FLAIR magnetic resonance.
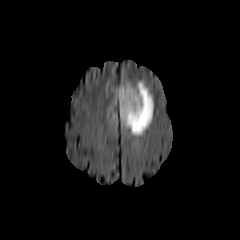
T1-weighted MR image.
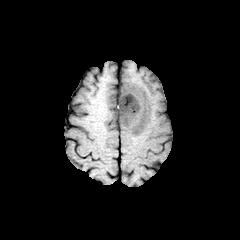
Post-contrast T1-weighted MR.
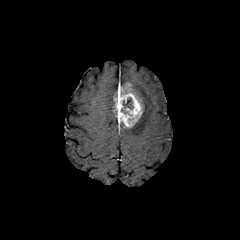
T2-weighted MR image.
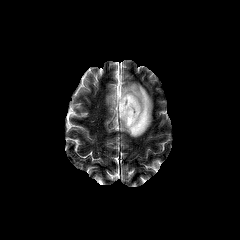
Edema — [121, 81, 153, 136].
Enhancing tumor — [113, 83, 143, 128].